Chest; 512x512; CT

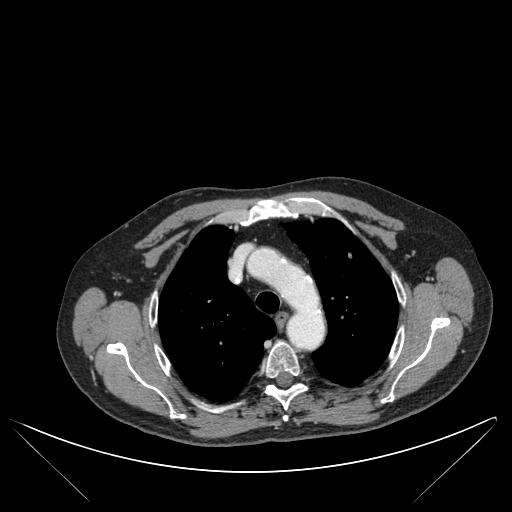 Bone at (left=263, top=341, right=299, bottom=377), (left=393, top=274, right=404, bottom=303), (left=107, top=343, right=185, bottom=418), (left=212, top=406, right=232, bottom=412), (left=265, top=383, right=307, bottom=409), (left=389, top=327, right=404, bottom=365), (left=241, top=198, right=329, bottom=225), (left=155, top=345, right=169, bottom=374), (left=381, top=317, right=449, bottom=402), (left=149, top=293, right=157, bottom=325).
Lung at (left=158, top=225, right=278, bottom=401), (left=285, top=219, right=397, bottom=386).